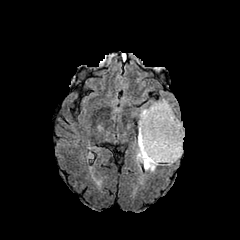
FLAIR MR.
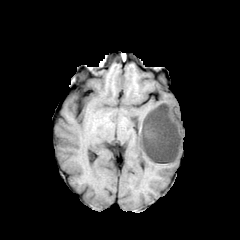
T1-weighted MRI.
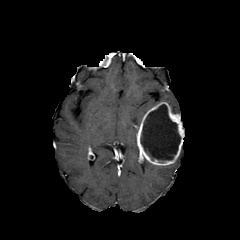
Post-contrast T1-weighted magnetic resonance.
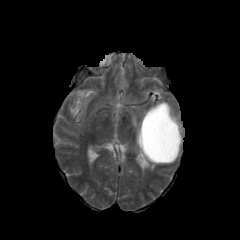
T2-weighted magnetic resonance.
Brain
{"enhancing_tumor": ["(x1=136, y1=101, x2=184, y2=165)"], "edema": ["(x1=132, y1=102, x2=156, y2=122)", "(x1=142, y1=159, x2=158, y2=172)"], "non-enhancing_tumor_core": ["(x1=141, y1=104, x2=179, y2=159)"]}